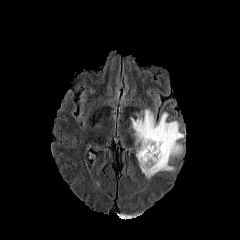
FLAIR MR image.
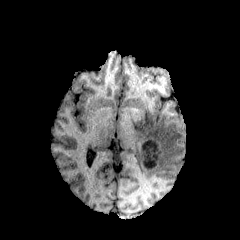
T1-weighted MRI.
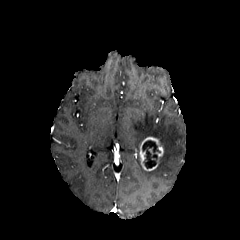
Post-contrast T1-weighted MR of the same slice.
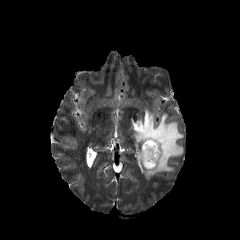
Same slice, T2-weighted MR image.
Head
Non-enhancing tumor core — <bbox>141, 140, 160, 168</bbox>.
Enhancing tumor — <bbox>139, 136, 163, 171</bbox>.
Edema — <bbox>131, 109, 183, 179</bbox>.